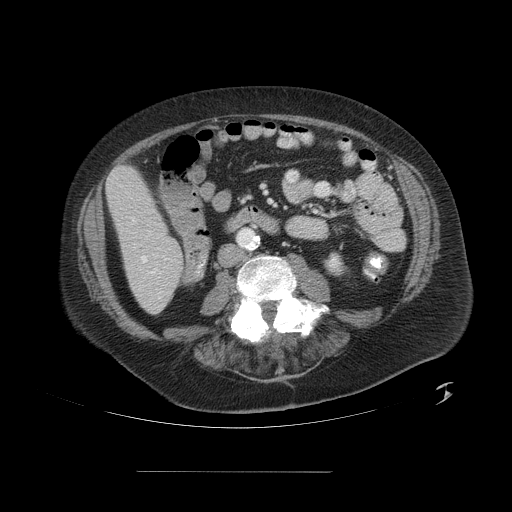
CT scan slice, Abdomen
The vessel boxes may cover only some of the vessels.
5 hepatic vessel regions are located at 148,231,150,235; 132,217,134,221; 156,263,158,265; 141,256,146,261; 148,268,156,273.